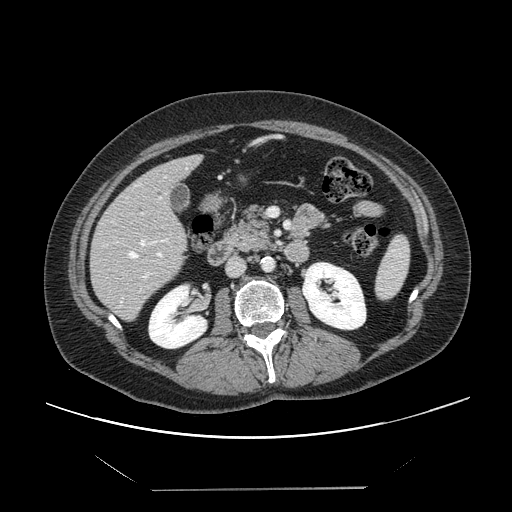 CT
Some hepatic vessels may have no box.
6 hepatic vessel regions are bounded by (left=156, top=251, right=163, bottom=257), (left=158, top=196, right=161, bottom=200), (left=139, top=238, right=168, bottom=246), (left=141, top=213, right=143, bottom=214), (left=127, top=250, right=138, bottom=259), (left=142, top=272, right=152, bottom=279).